Slice index 16, MR image, Field of view 35x49 mm, 35x49

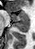

The anterior hippocampus is at 11:11:29:21. The posterior hippocampus is bounded by 13:21:29:32.